Head
FLAIR MR image.
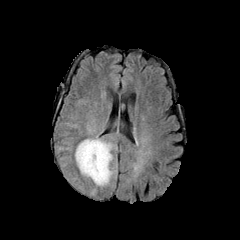
T1-weighted MR.
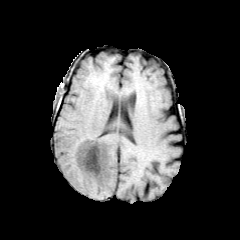
Post-contrast T1-weighted MR.
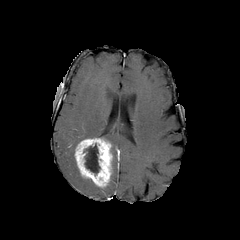
T2-weighted MR image.
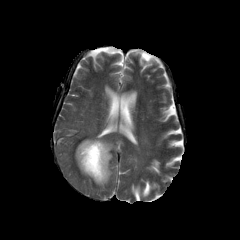
3 edema regions are located at rect(66, 122, 79, 128); rect(61, 137, 72, 144); rect(82, 116, 119, 196). The non-enhancing tumor core is at rect(83, 145, 100, 173). The enhancing tumor appears at rect(75, 138, 112, 186).